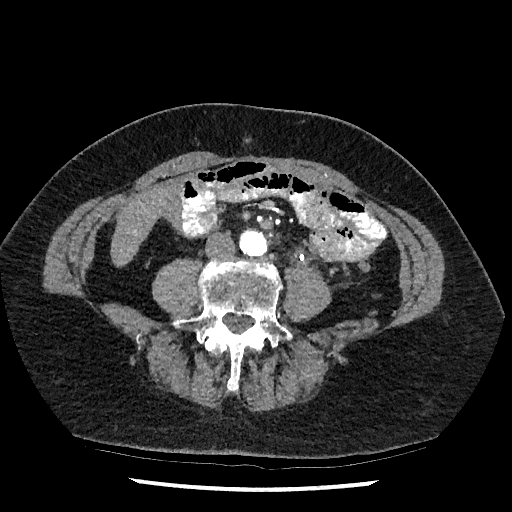 Image size 512x512. Computed tomography.

The liver is located at <bbox>111, 185, 170, 266</bbox>.